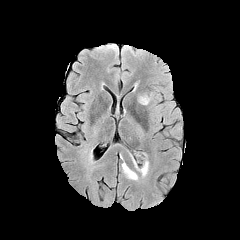
FLAIR magnetic resonance.
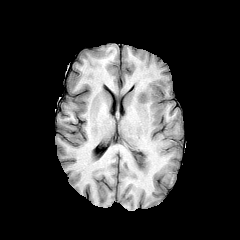
T1-weighted MRI.
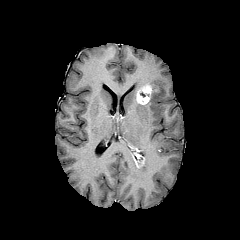
Post-contrast T1-weighted MR image of the same slice.
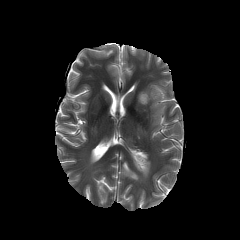
T2-weighted magnetic resonance.
{"edema": ["119, 154, 138, 181", "149, 86, 167, 101", "127, 150, 149, 178"], "enhancing_tumor": ["136, 85, 151, 104"]}